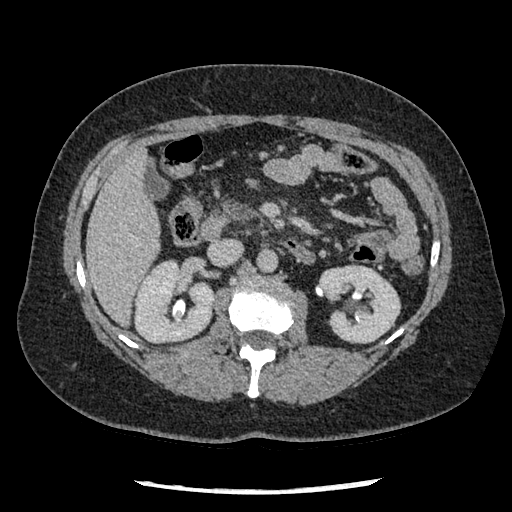

Computed tomography. Pancreas — 219:198:255:221.